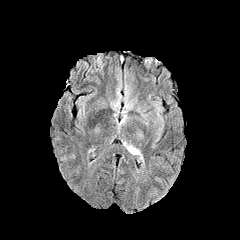
FLAIR MR.
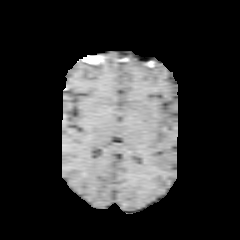
T1-weighted MRI.
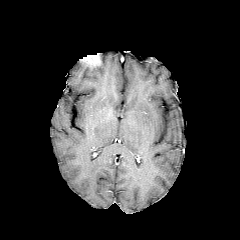
Same slice, post-contrast T1-weighted MR image.
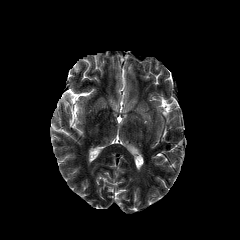
T2-weighted magnetic resonance.
Brain.
edema: 136, 106, 148, 125; 123, 140, 143, 159; 110, 75, 137, 133; 152, 101, 162, 117